Abdomen, Slice index 399, 512x512, Computed tomography
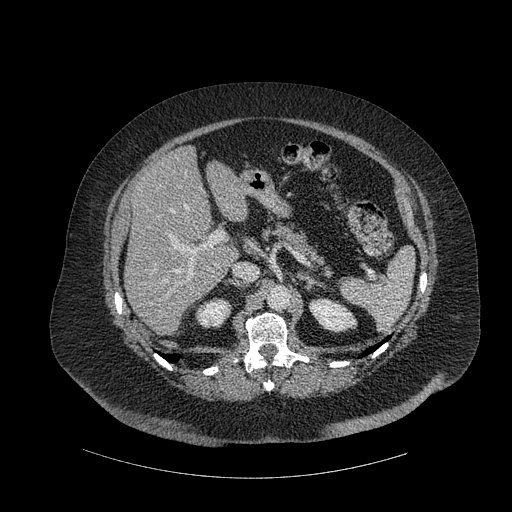

2 kidney regions appear at [310,299,355,331], [197,300,229,326]. 2 lung regions appear at [161,354,179,362], [360,340,386,356]. 8 bone regions are located at [330,361,348,367], [264,380,273,390], [154,353,171,369], [372,343,387,357], [244,313,308,371], [115,293,121,313], [203,367,217,374], [420,273,426,291]. 2 liver regions appear at [207,161,247,219], [124,145,238,335].